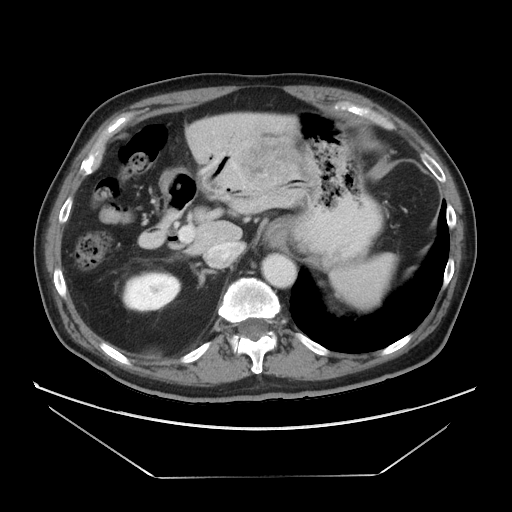

Liver, CT slice
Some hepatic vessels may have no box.
hepatic vessel: bbox=[180, 232, 190, 241] | liver tumor: bbox=[240, 131, 299, 182]